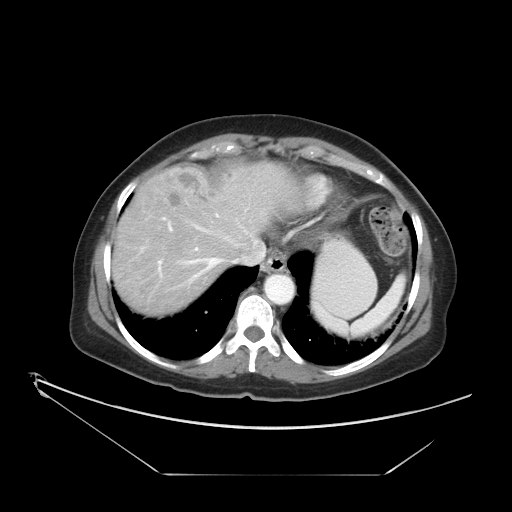
Liver. CT image.

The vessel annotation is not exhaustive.
5 hepatic vessel regions are located at [195, 248, 197, 249], [168, 222, 171, 230], [195, 258, 219, 276], [158, 261, 160, 274], [184, 259, 198, 263]. 3 liver tumor regions are bounded by [208, 175, 230, 198], [175, 171, 200, 191], [169, 190, 180, 205].